512x512 px; Computed tomography; Liver; Slice index 41; Image width 486 mm

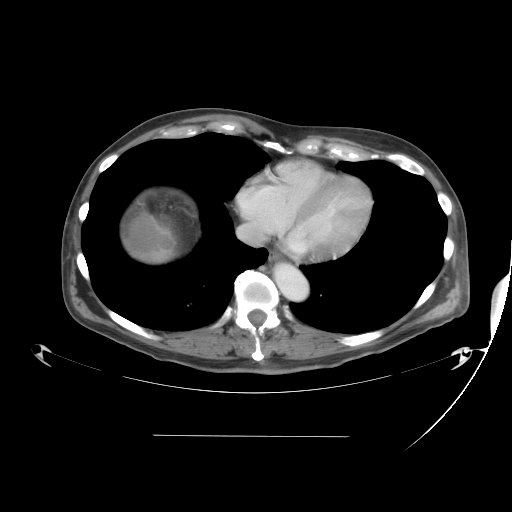
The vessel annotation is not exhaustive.
liver_tumor:
  - x1=125 y1=210 x2=167 y2=253